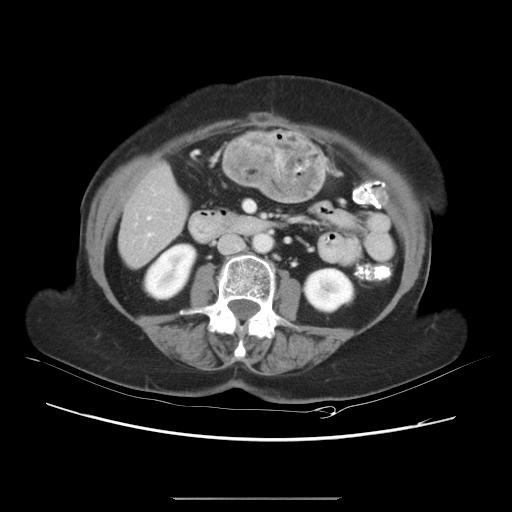 CT image. 512x512. Liver. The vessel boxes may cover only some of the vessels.
5 hepatic vessel regions appear at 147:217:150:219, 166:209:168:211, 147:233:152:236, 135:224:136:225, 153:190:156:195.